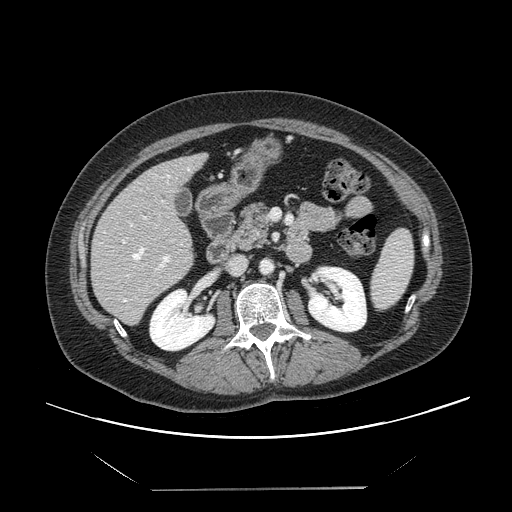
Abdomen; CT; 512x512 px
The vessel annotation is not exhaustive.
Hepatic vessel = box=[143, 216, 146, 219]; box=[132, 246, 144, 262]; box=[123, 299, 126, 301]; box=[126, 275, 129, 276]; box=[122, 239, 126, 242]; box=[161, 201, 164, 202]; box=[156, 254, 170, 270]; box=[129, 222, 133, 227].